Liver; Computed tomography 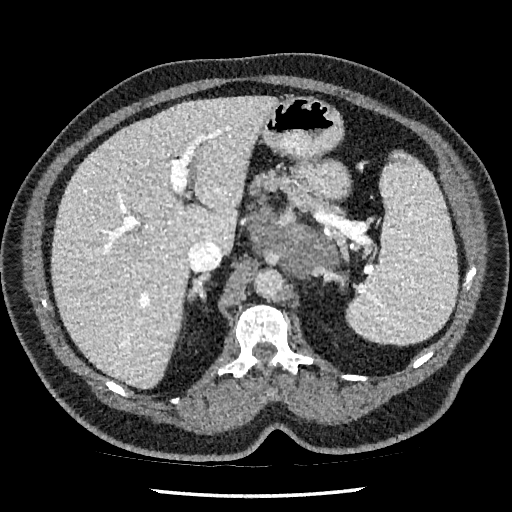 The liver is at 52 97 275 387.